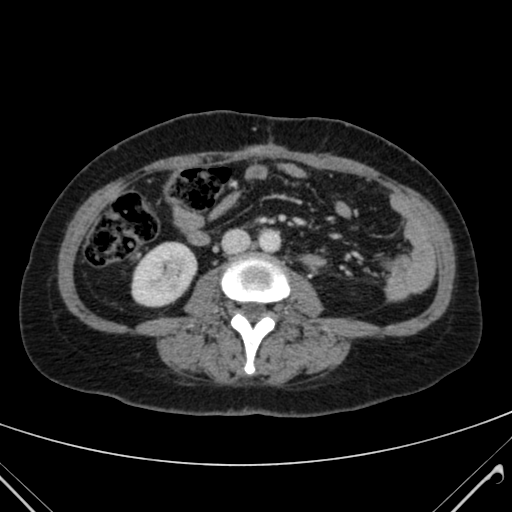
CT scan slice | Abdomen
{"kidney": ["(left=133, top=243, right=195, bottom=305)"]}